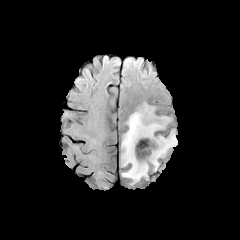
FLAIR MR.
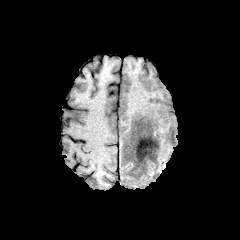
T1-weighted magnetic resonance.
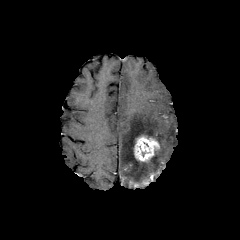
Post-contrast T1-weighted MRI of the same slice.
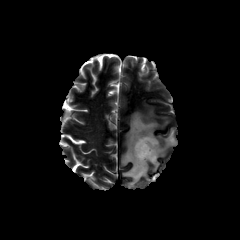
T2-weighted magnetic resonance of the same slice.
Enhancing tumor: 134,136,159,161.
Edema: 122,112,177,183.